512x512 px, CT slice, Slice 100 of 151, Field of view 399 mm wide, 1.50 mm slice spacing

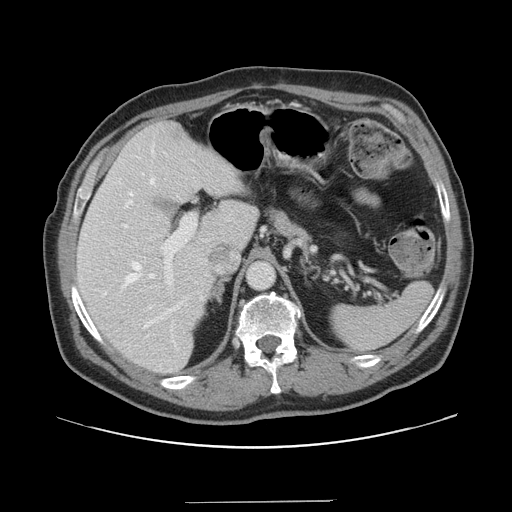

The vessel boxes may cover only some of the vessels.
Hepatic vessel: bounding box 123, 262, 141, 286; 143, 297, 187, 328; 171, 334, 177, 349; 148, 306, 151, 308; 128, 192, 133, 195; 125, 200, 132, 206; 152, 149, 152, 153; 150, 177, 154, 184; 149, 274, 153, 277; 161, 214, 196, 285; 171, 321, 173, 330.